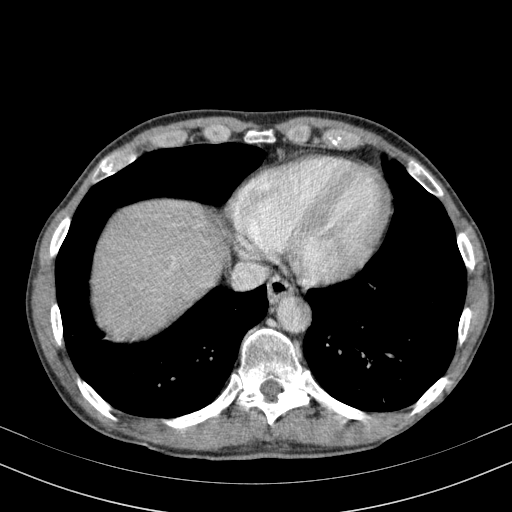 CT.

<segmentation>
  <liver>90:199:230:341</liver>
</segmentation>